FLAIR MRI.
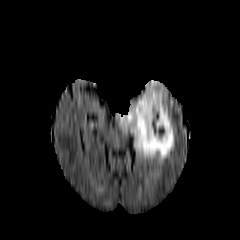
T1-weighted MR.
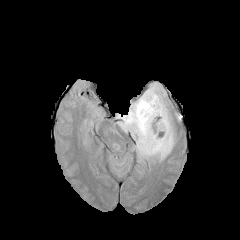
Post-contrast T1-weighted MRI.
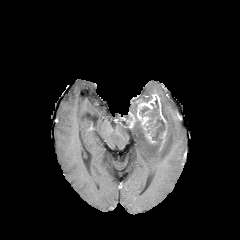
T2-weighted MR.
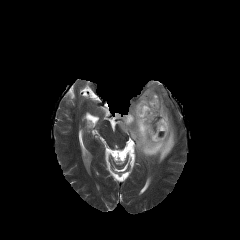
Findings:
- non-enhancing tumor core: <bbox>148, 109, 157, 139</bbox>
- edema: <bbox>129, 101, 138, 112</bbox>, <bbox>118, 91, 175, 162</bbox>, <bbox>138, 82, 157, 101</bbox>
- enhancing tumor: <bbox>126, 92, 165, 143</bbox>